FLAIR magnetic resonance.
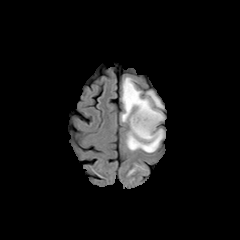
T1-weighted MR.
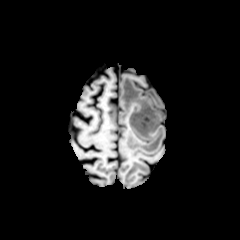
Post-contrast T1-weighted MR.
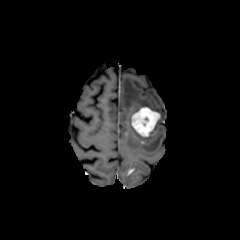
T2-weighted MRI.
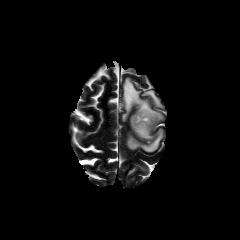
Head
Enhancing tumor at [x1=130, y1=107, x2=160, y2=137].
Edema at [x1=126, y1=126, x2=163, y2=152], [x1=121, y1=77, x2=163, y2=122].